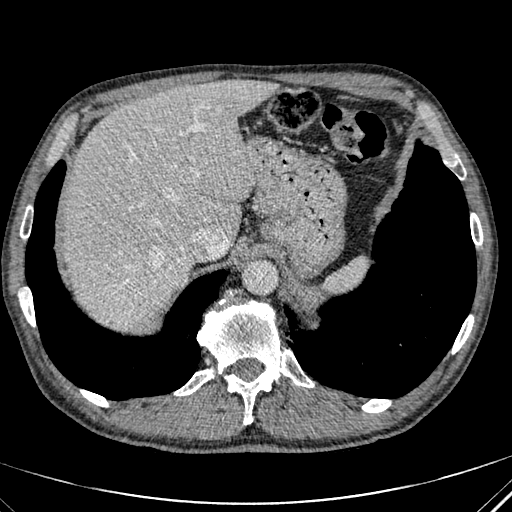
512x512 px | CT scan slice | Abdomen

{"liver": ["65,79,277,324"]}